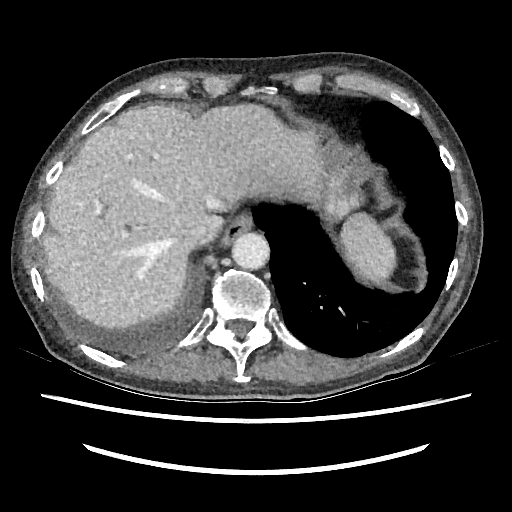
CT. 512x512.
The liver appears at [x1=43, y1=104, x2=323, y2=326].